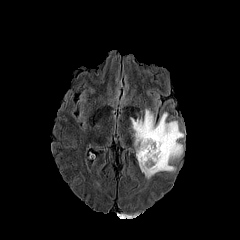
FLAIR MR.
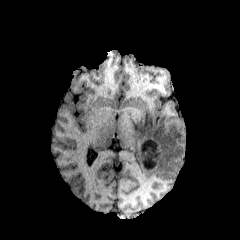
Same slice, T1-weighted MR image.
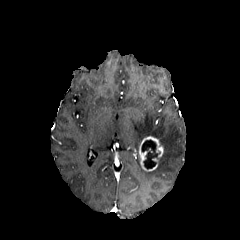
Post-contrast T1-weighted MRI of the same slice.
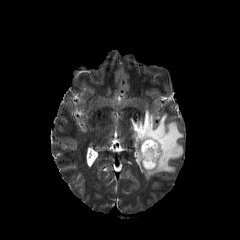
T2-weighted MRI.
Image size 240x240; Brain
Edema = box(130, 109, 183, 179).
Non-enhancing tumor core = box(141, 139, 158, 169).
Enhancing tumor = box(138, 135, 163, 172).